Field of view 469 mm wide, 2.50 mm slice spacing, CT scan slice 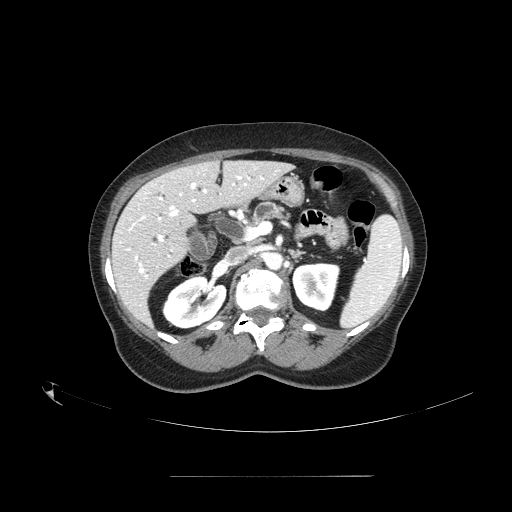
Pancreas — 253, 202, 291, 224.